FLAIR magnetic resonance.
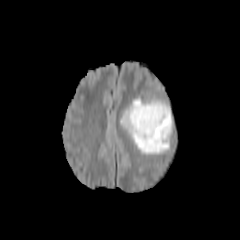
T1-weighted magnetic resonance.
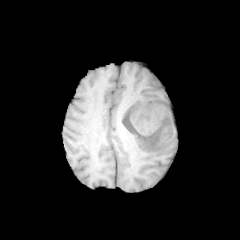
Post-contrast T1-weighted MR.
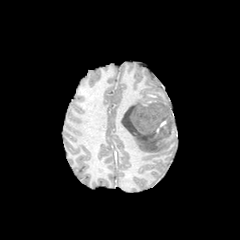
T2-weighted MRI.
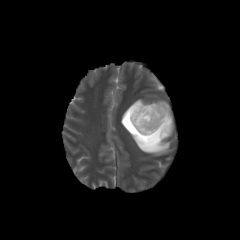
Image size 240x240
Edema — bbox=[118, 97, 171, 154].
Enhancing tumor — bbox=[153, 120, 166, 138].
Non-enhancing tumor core — bbox=[122, 102, 173, 141].